Computed tomography. Abdomen. Slice index 19.

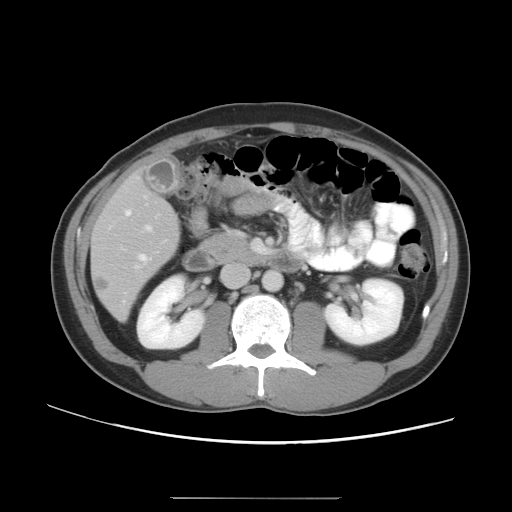
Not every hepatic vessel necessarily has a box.
liver tumor: (96, 277, 105, 289) | hepatic vessel: (136, 254, 150, 267), (110, 226, 111, 227), (164, 240, 165, 242), (146, 225, 152, 231), (144, 196, 146, 198), (134, 176, 139, 178), (126, 210, 131, 215), (157, 215, 159, 216)